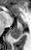

31x50 px, Magnetic resonance
posterior_hippocampus:
  - (9,19,23,38)